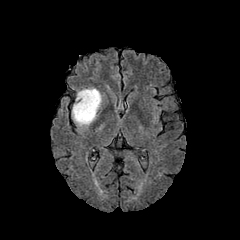
FLAIR magnetic resonance.
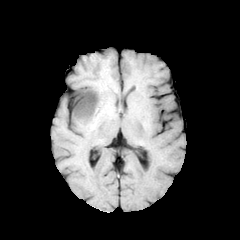
T1-weighted magnetic resonance of the same slice.
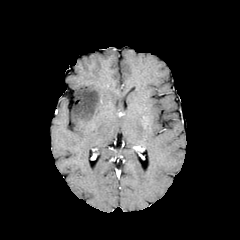
Post-contrast T1-weighted MR image of the same slice.
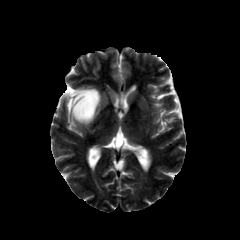
T2-weighted MRI of the same slice.
240x240 px
edema:
  - (72, 88, 101, 125)